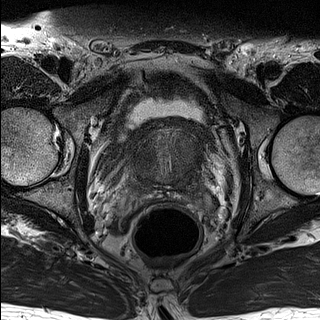
T2-weighted MRI.
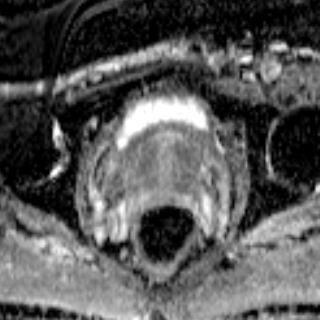
ADC MR image.
320x320 px. Prostate.
{
  "prostate_peripheral_zone": [
    "bbox(130, 165, 204, 197)"
  ],
  "prostate_transition_zone": [
    "bbox(134, 124, 202, 187)"
  ]
}